Slice 105 of 155
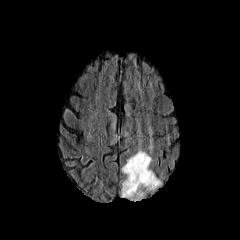
FLAIR magnetic resonance.
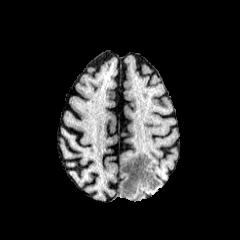
T1-weighted MRI of the same slice.
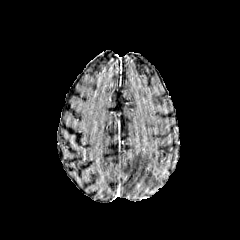
Post-contrast T1-weighted magnetic resonance.
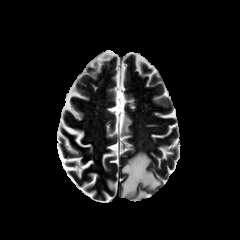
Same slice, T2-weighted MRI.
<segmentation>
  <edema>(x1=118, y1=151, x2=161, y2=201)</edema>
</segmentation>